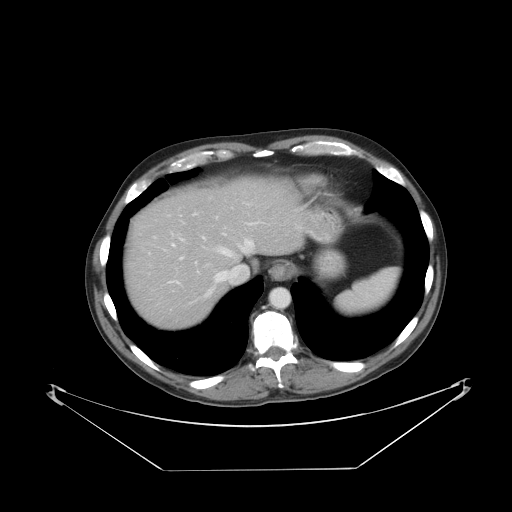 CT slice
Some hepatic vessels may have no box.
Hepatic vessel = (202,271,228,297), (217,247,239,260), (195,262,196,263), (180,256,182,259), (171,243,174,246), (169,281,179,283), (244,203,251,203), (198,271,200,274), (223,233,225,235), (238,239,253,253), (203,237,205,239), (246,220,266,225), (179,238,183,240), (180,214,181,216), (193,213,196,215).